Head
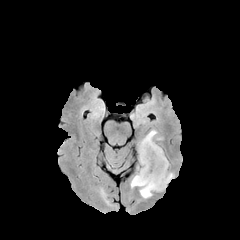
FLAIR MR.
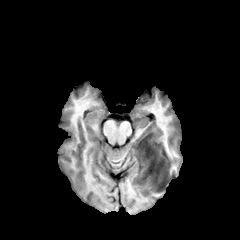
T1-weighted MR of the same slice.
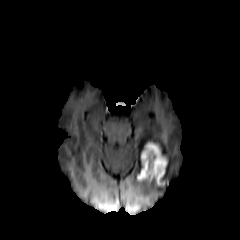
Post-contrast T1-weighted magnetic resonance.
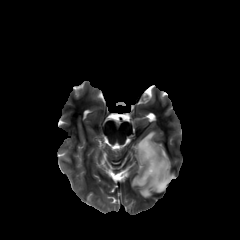
T2-weighted magnetic resonance of the same slice.
Enhancing tumor = (x1=137, y1=142, x2=167, y2=185).
Edema = (x1=131, y1=160, x2=174, y2=197), (x1=136, y1=130, x2=157, y2=173).